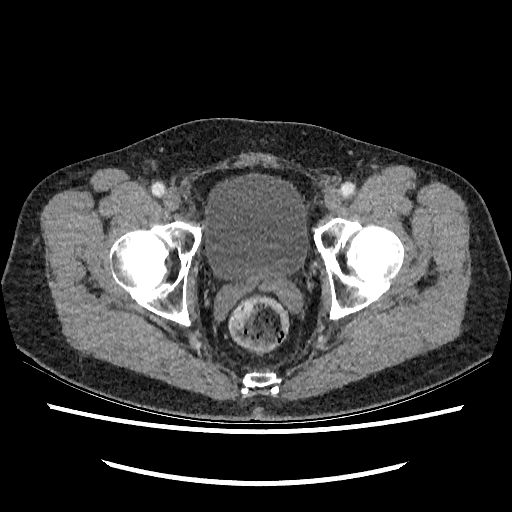 Pelvis, CT scan slice
urinary bladder: rect(201, 173, 309, 280)